Head
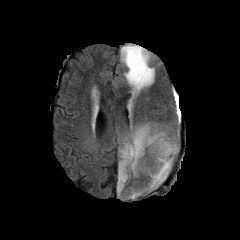
FLAIR MR.
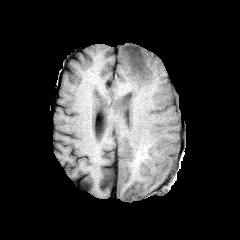
T1-weighted MRI.
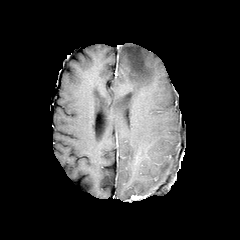
Same slice, post-contrast T1-weighted MR.
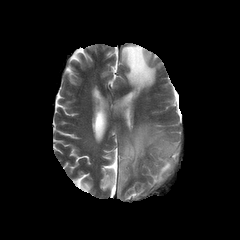
T2-weighted MR image.
{
  "edema": [
    "bbox(118, 128, 157, 191)",
    "bbox(119, 44, 159, 97)",
    "bbox(149, 140, 178, 187)"
  ],
  "non-enhancing_tumor_core": [
    "bbox(127, 46, 146, 77)"
  ]
}